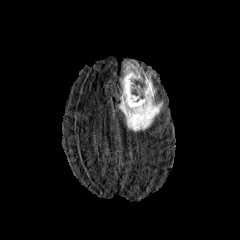
FLAIR MR image.
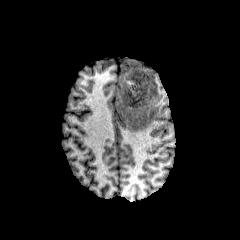
T1-weighted MR image.
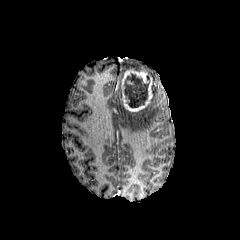
Post-contrast T1-weighted magnetic resonance of the same slice.
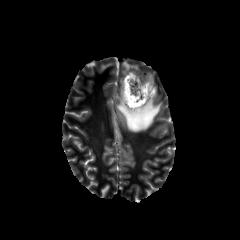
Same slice, T2-weighted MRI.
The enhancing tumor is at 120, 68, 153, 111. 2 edema regions appear at 118, 89, 162, 132; 123, 59, 138, 69. The non-enhancing tumor core appears at 124, 74, 148, 108.